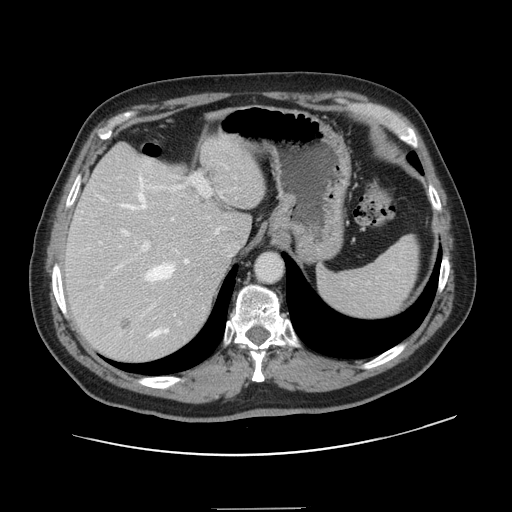 CT, 512x512 px
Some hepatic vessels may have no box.
<segmentation>
  <liver_tumor>[119, 320, 132, 330]</liver_tumor>
  <hepatic_vessel>[147, 328, 167, 337], [147, 263, 174, 279], [139, 175, 160, 189], [121, 229, 127, 234], [116, 264, 122, 268], [141, 243, 149, 250], [100, 242, 101, 244], [172, 186, 180, 190], [185, 259, 188, 262], [100, 197, 102, 198], [190, 173, 208, 190], [122, 192, 145, 209]</hepatic_vessel>
</segmentation>